Image size 512x512, CT slice, Abdomen

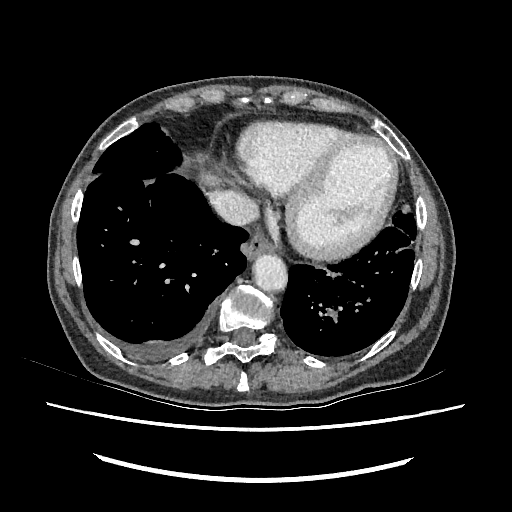 liver:
  - box=[196, 173, 221, 187]